FLAIR MR image.
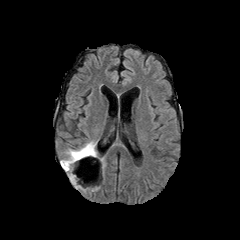
T1-weighted MR image.
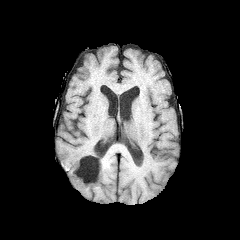
Post-contrast T1-weighted MRI.
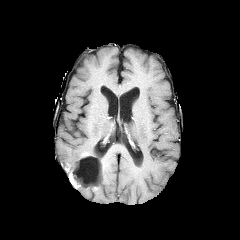
T2-weighted MR image.
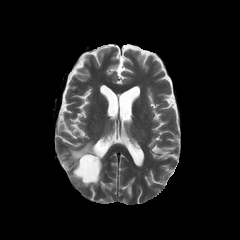
Head
Edema = 60,140,96,187.
Non-enhancing tumor core = 79,145,96,160.